Slice index 90
FLAIR MR image.
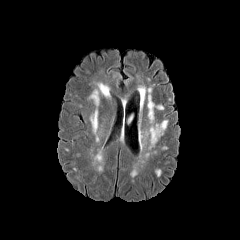
T1-weighted MR image.
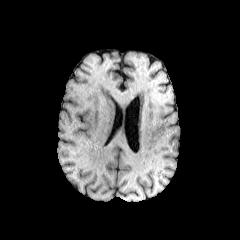
Post-contrast T1-weighted MR image.
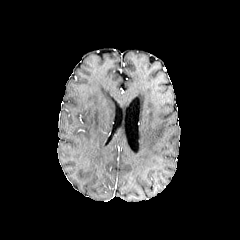
T2-weighted MRI.
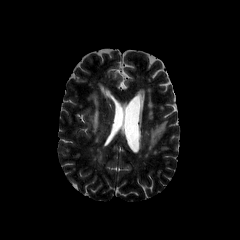
edema:
  - (x1=91, y1=111, x2=97, y2=132)